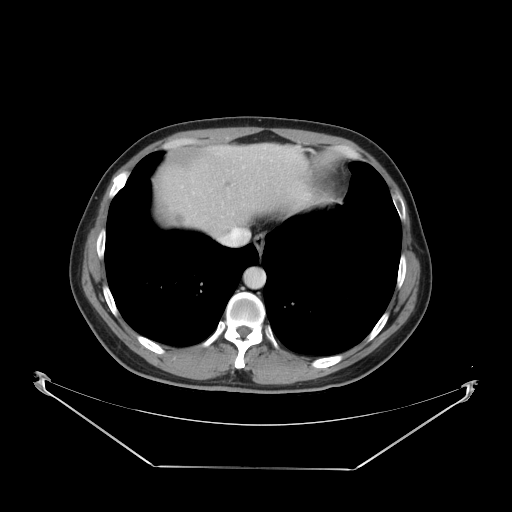
CT image
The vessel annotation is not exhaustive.
Hepatic vessel — [227,230,233,235].